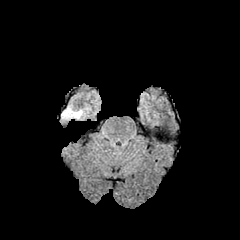
FLAIR MR.
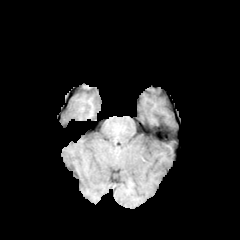
T1-weighted MR image.
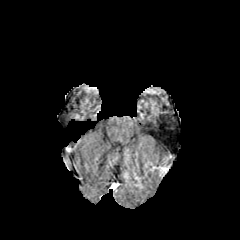
Post-contrast T1-weighted magnetic resonance.
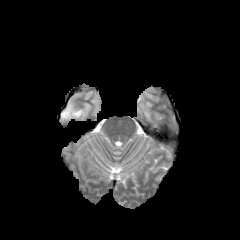
T2-weighted MR.
{"edema": ["<bbox>60, 100, 89, 122</bbox>"], "enhancing_tumor": ["<bbox>66, 139, 80, 151</bbox>"]}